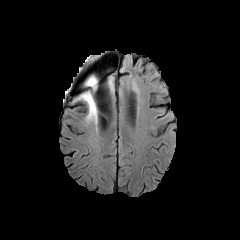
FLAIR MR.
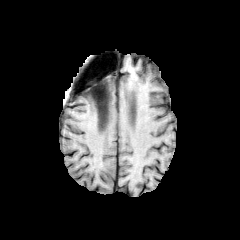
T1-weighted MR image.
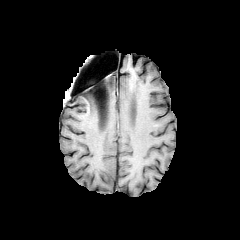
Post-contrast T1-weighted MR image.
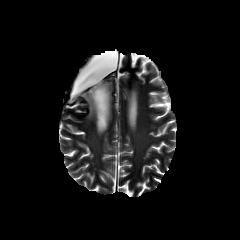
T2-weighted magnetic resonance of the same slice.
Head, 240x240 px
2 edema regions are bounded by 75, 75, 100, 123; 108, 80, 113, 92.